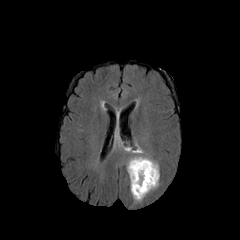
FLAIR magnetic resonance.
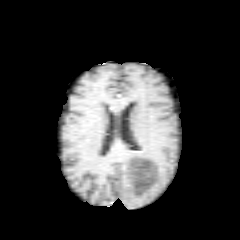
T1-weighted MR image of the same slice.
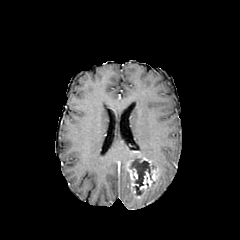
Post-contrast T1-weighted MR.
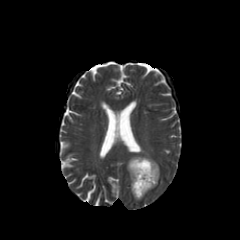
Same slice, T2-weighted magnetic resonance.
2 enhancing tumor regions are bounded by 127:160:138:193, 140:158:157:190. 2 edema regions are bounded by 118:141:131:151, 127:154:160:201. The non-enhancing tumor core is located at 129:159:151:195.